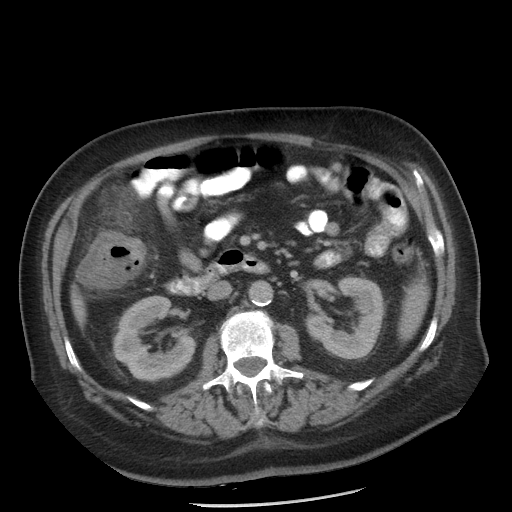 CT image
The colon tumor appears at x1=77 y1=233 x2=145 y2=288.